Slice 496 of 751; Computed tomography

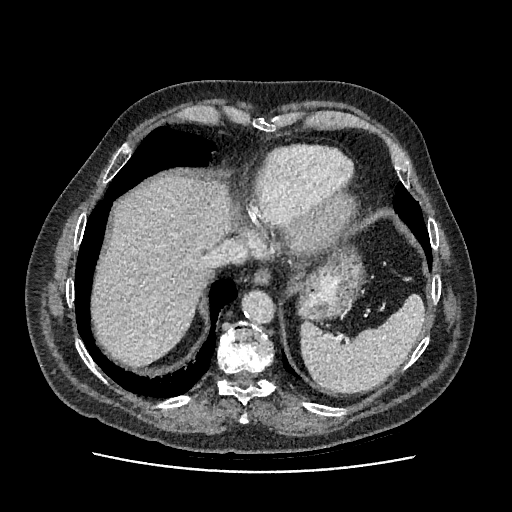
The liver is at (92, 178, 231, 364).